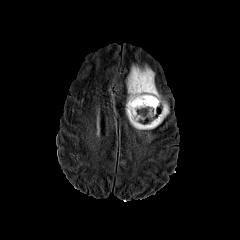
FLAIR MRI.
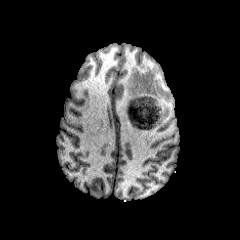
T1-weighted MRI of the same slice.
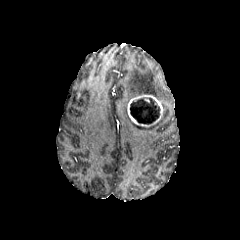
Post-contrast T1-weighted MRI.
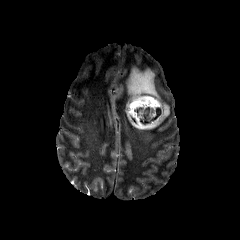
T2-weighted MR.
Head
Edema: [126, 65, 169, 129].
Non-enhancing tumor core: [130, 97, 160, 124].
Enhancing tumor: [128, 94, 162, 126].